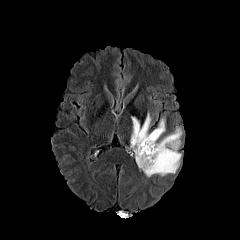
FLAIR MR.
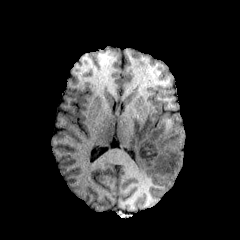
Same slice, T1-weighted MRI.
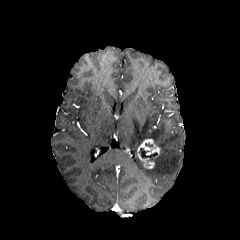
Post-contrast T1-weighted MR.
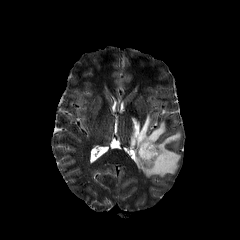
T2-weighted MR image.
Brain
- non-enhancing tumor core: [x1=139, y1=149, x2=157, y2=161]
- enhancing tumor: [x1=136, y1=138, x2=162, y2=168]
- edema: [x1=135, y1=130, x2=181, y2=177], [x1=130, y1=114, x2=164, y2=153]